Field of view 424 mm wide, 3.00 mm slice spacing, CT image
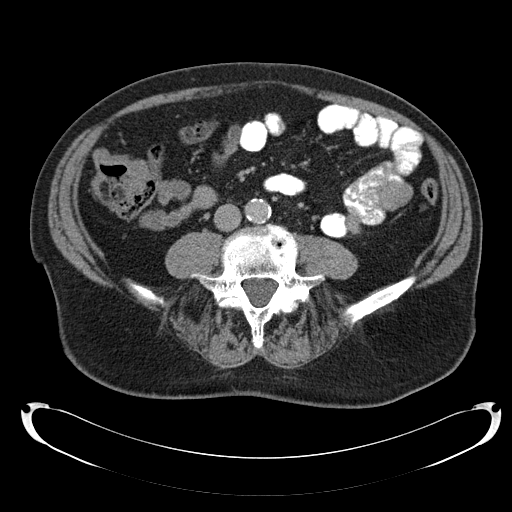

Colon tumor — {"x1": 92, "y1": 148, "x2": 150, "y2": 192}.